Head; Slice index 103; 240x240
FLAIR MRI.
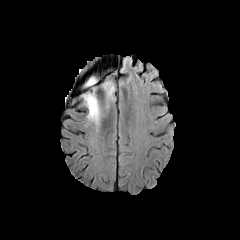
T1-weighted MR image.
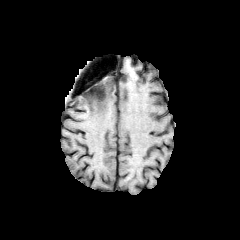
Post-contrast T1-weighted MR.
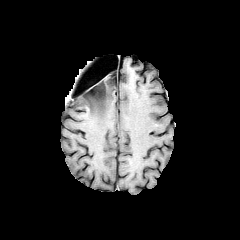
T2-weighted magnetic resonance.
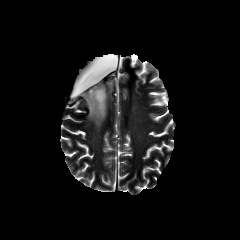
The non-enhancing tumor core is at (88,84,107,111). 3 edema regions are bounded by (81,91,105,125), (86,77,99,94), (102,80,114,107).